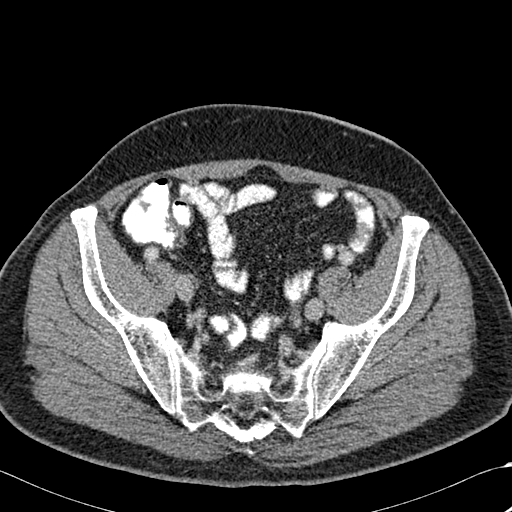

CT scan slice.
{"bone": ["rect(71, 206, 429, 442)"]}